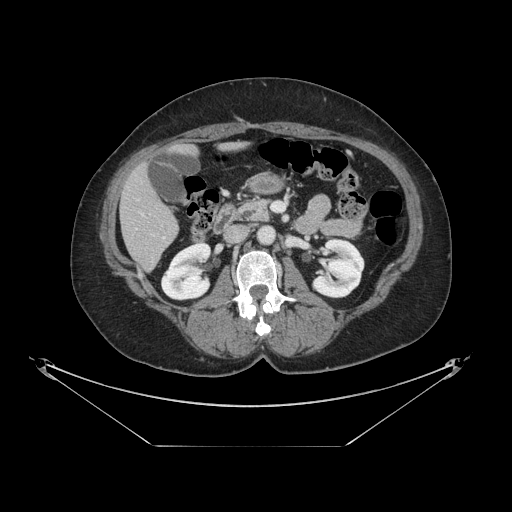
Computed tomography
pancreas:
  - (x1=241, y1=201, x2=269, y2=219)